Liver; Computed tomography
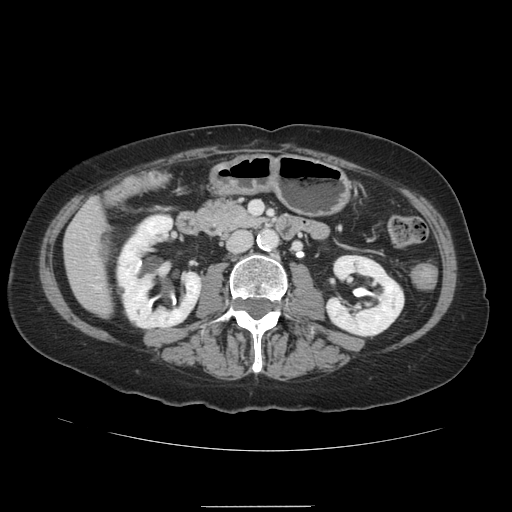 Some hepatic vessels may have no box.
The liver tumor is bounded by <box>100,250,105,263</box>.